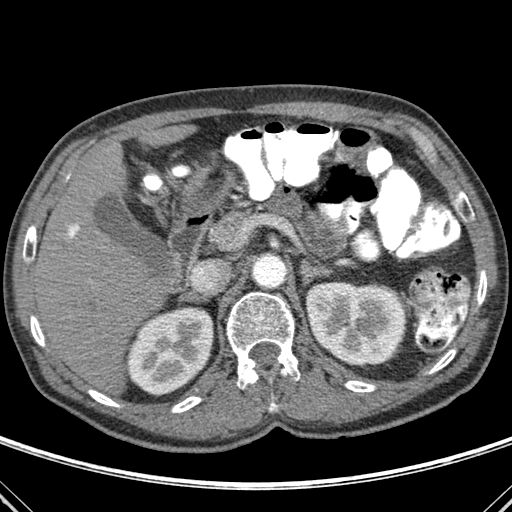
Liver; CT
bone:
  - [x1=345, y1=380, x2=375, y2=392]
  - [x1=23, y1=225, x2=36, y2=259]
  - [x1=30, y1=316, x2=44, y2=346]
  - [x1=429, y1=349, x2=455, y2=373]
  - [x1=88, y1=390, x2=119, y2=407]
  - [x1=456, y1=191, x2=471, y2=210]
  - [x1=172, y1=396, x2=201, y2=412]
  - [x1=227, y1=292, x2=299, y2=388]
  - [x1=477, y1=271, x2=486, y2=304]
kidney:
  - [x1=129, y1=309, x2=212, y2=393]
  - [x1=307, y1=283, x2=404, y2=363]
liver:
  - [x1=138, y1=125, x2=193, y2=145]
  - [x1=33, y1=146, x2=166, y2=395]